CT scan slice

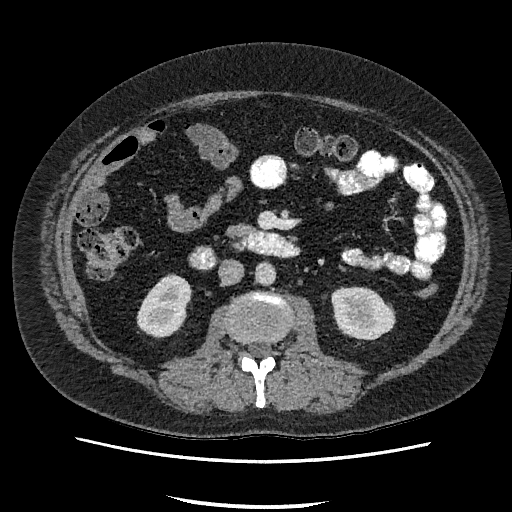 <segmentation>
  <kidney>rect(138, 276, 190, 335); rect(332, 288, 393, 338)</kidney>
</segmentation>